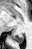 MRI slice, Hippocampus

<segmentation>
  <posterior_hippocampus>l=11, t=34, r=23, b=43</posterior_hippocampus>
</segmentation>